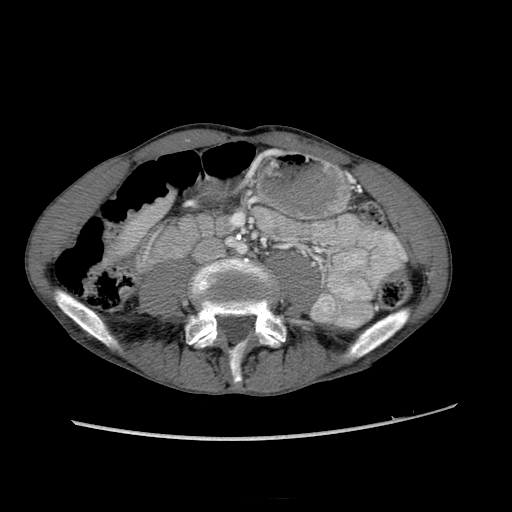
CT
Annotated regions:
- liver: l=120, t=196, r=169, b=253